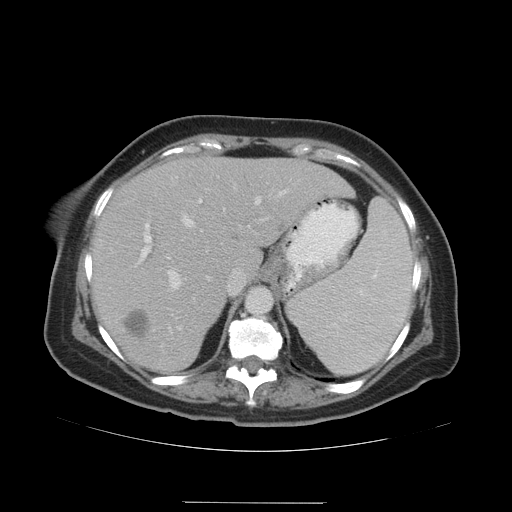

Liver. CT image.

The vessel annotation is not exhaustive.
hepatic vessel: [279,191,285,195], [171,313,172,315], [199,200,201,202], [169,328,171,332], [255,196,259,203], [168,271,177,275], [140,223,150,261], [171,281,180,288], [167,257,169,258], [183,217,192,226], [223,209,224,211], [269,196,270,197], [178,327,181,328], [161,344,162,346], [207,276,209,280] | liver tumor: [125,310,147,337], [279,223,287,231]